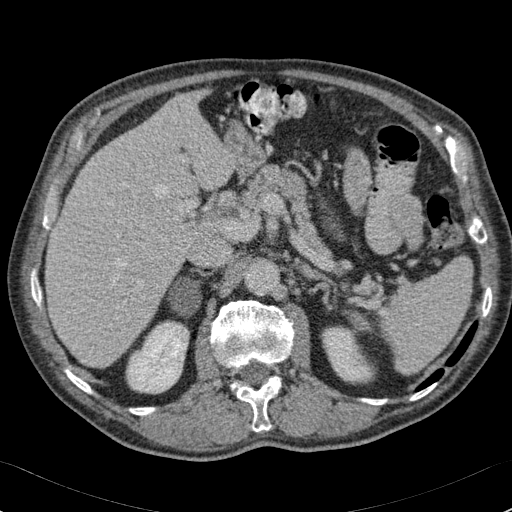
512x512 px, CT

Annotated regions:
* kidney: [127, 323, 188, 392], [323, 328, 370, 380]
* liver: [46, 94, 231, 367], [222, 193, 231, 200]